CT slice, Slice 71/98

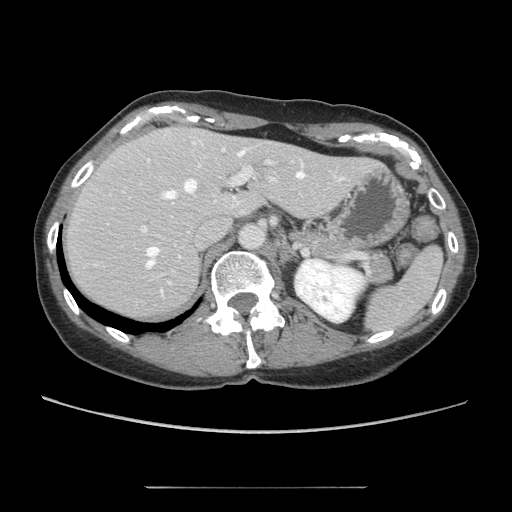
<segmentation>
  <pancreas>box(290, 226, 348, 258)</pancreas>
</segmentation>